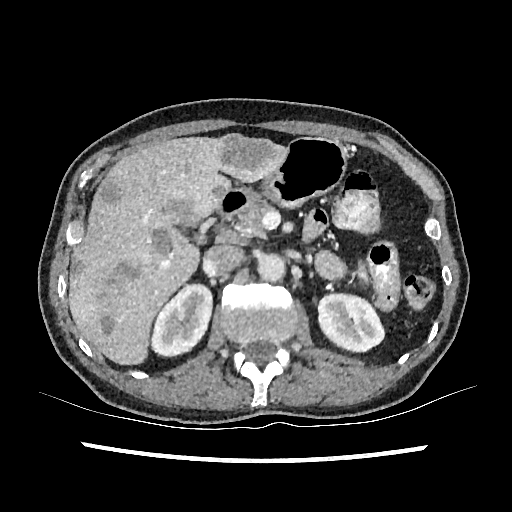

CT scan slice. 9 liver lesion regions are located at [x1=70, y1=256, x2=84, y2=275], [x1=219, y1=136, x2=275, y2=168], [x1=104, y1=278, x2=121, y2=286], [x1=100, y1=315, x2=114, y2=335], [x1=117, y1=261, x2=140, y2=280], [x1=99, y1=181, x2=121, y2=203], [x1=167, y1=198, x2=196, y2=223], [x1=151, y1=227, x2=173, y2=255], [x1=213, y1=186, x2=225, y2=197]. The liver appears at [x1=69, y1=138, x2=286, y2=363]. 2 kidney regions appear at [x1=318, y1=294, x2=383, y2=351], [x1=152, y1=285, x2=211, y2=357].